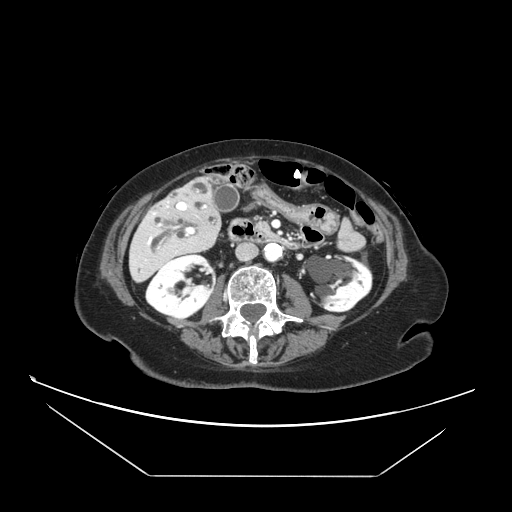

CT image

<segmentation>
  <pancreas>bbox(258, 222, 271, 235)</pancreas>
</segmentation>